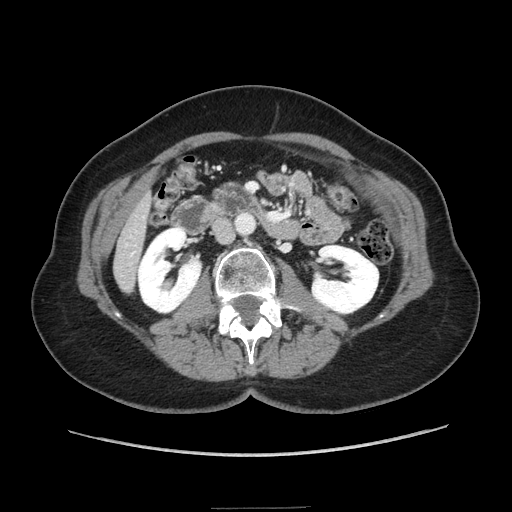
Abdomen. Image size 512x512. CT. The pancreas is located at l=205, t=204, r=220, b=217.